FLAIR MR.
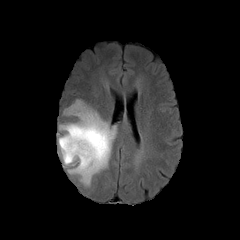
T1-weighted magnetic resonance.
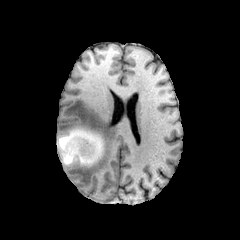
Post-contrast T1-weighted MRI.
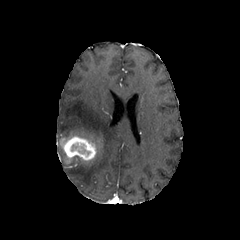
T2-weighted MR.
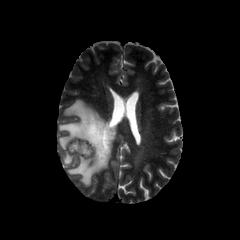
The edema is located at [x1=59, y1=100, x2=116, y2=185]. The enhancing tumor is bounded by [x1=63, y1=137, x2=95, y2=159]. 2 non-enhancing tumor core regions are bounded by [x1=59, y1=132, x2=102, y2=163], [x1=70, y1=143, x2=90, y2=154].